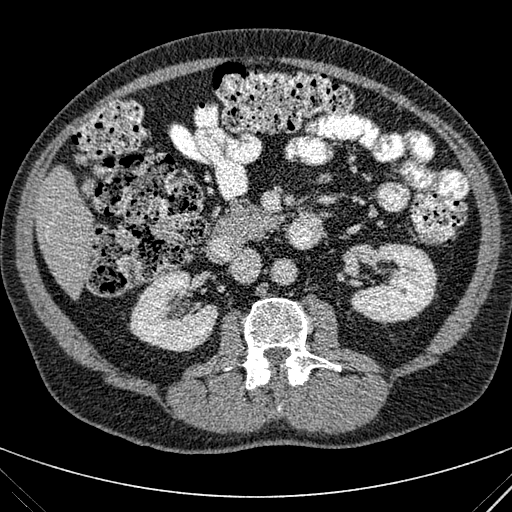

CT
Liver: bounding box <box>35,167,93,298</box>.
Kidney: bounding box <box>130,270,217,351</box>, <box>344,244,436,322</box>, <box>350,280,362,285</box>.